Computed tomography. Field of view 391 mm wide, 0.80 mm slice spacing. 512x512 px.

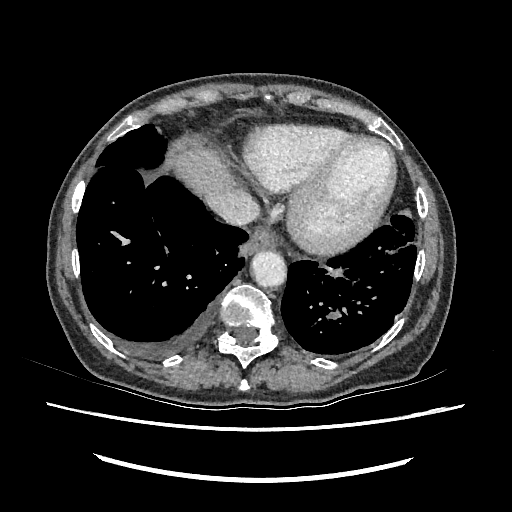 <segmentation>
  <liver>(176,149,235,194)</liver>
</segmentation>